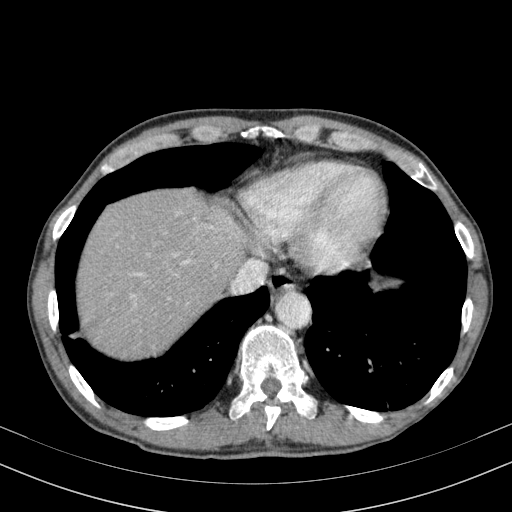
Abdomen. CT scan slice.
The liver is at 76, 187, 268, 360.